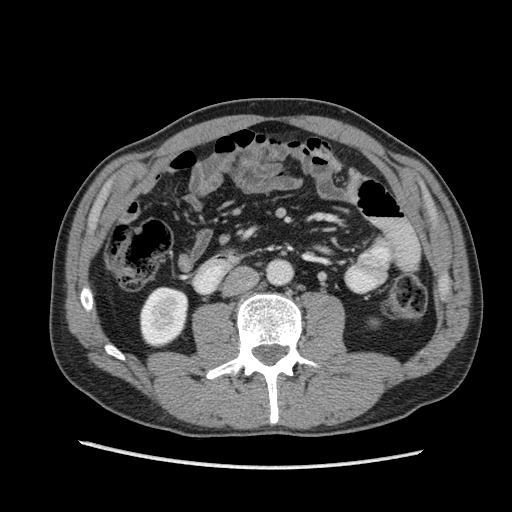 CT slice. kidney:
  - 141:288:186:344